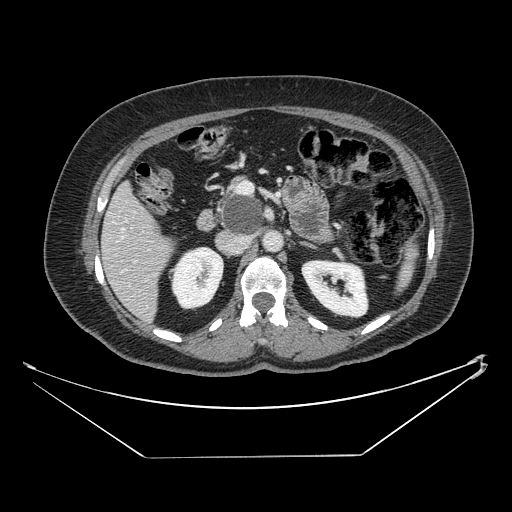
Computed tomography
The pancreas appears at box(214, 174, 265, 237). The pancreatic tumor is bounded by box(223, 197, 262, 234).